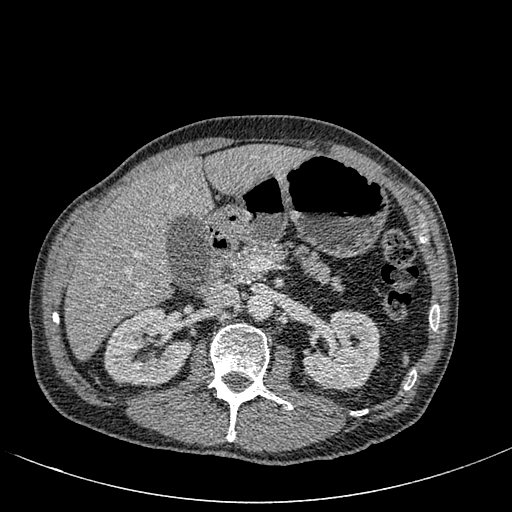

Liver. CT image. Liver = {"x1": 65, "y1": 145, "x2": 313, "y2": 359}.
Kidney = {"x1": 104, "y1": 308, "x2": 191, "y2": 385}, {"x1": 303, "y1": 311, "x2": 379, "y2": 390}.